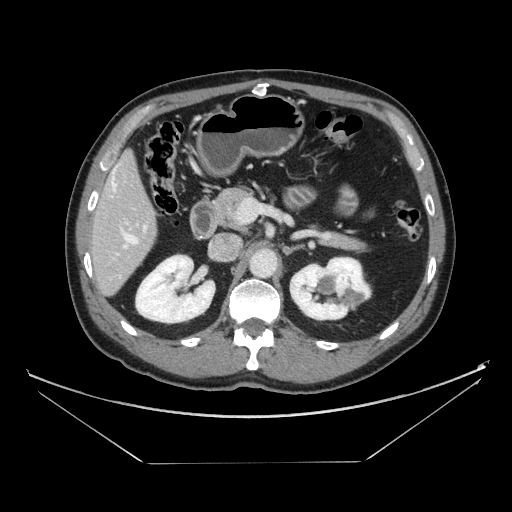

CT scan slice | Abdomen
pancreas: bbox(323, 233, 364, 250); bbox(216, 187, 248, 229)